Abdomen. Slice 327/366. CT slice. 512x512 px. 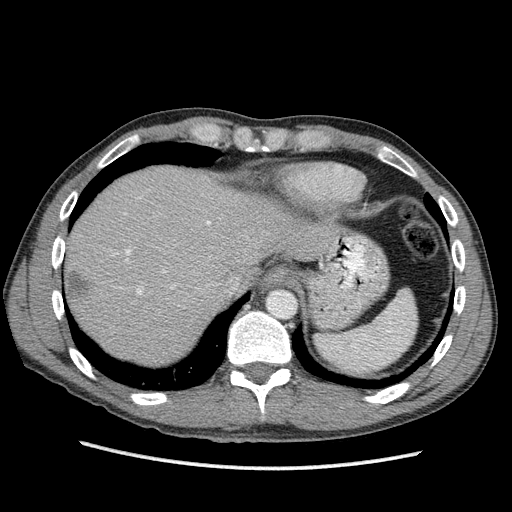
Findings:
- liver: box=[64, 165, 341, 366]
- focal liver lesion: box=[65, 270, 91, 298]